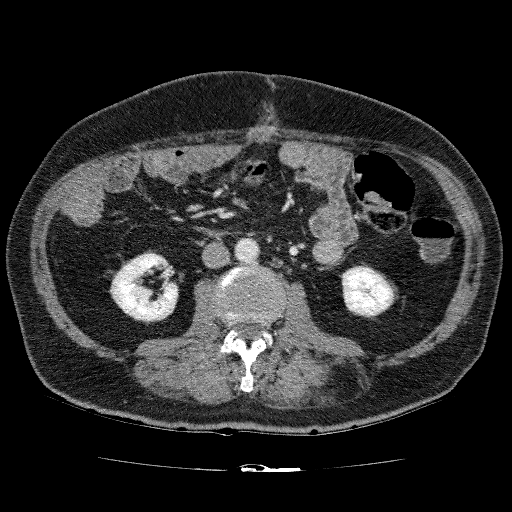
Abdomen, CT image, Image size 512x512
kidney:
  - (left=111, top=253, right=177, bottom=321)
  - (left=342, top=266, right=393, bottom=316)